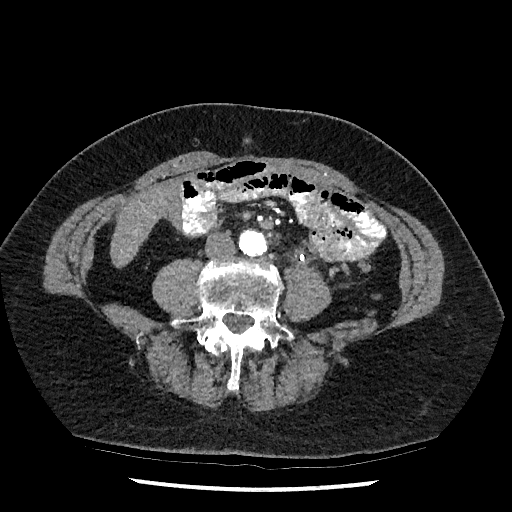 Computed tomography.

Liver: bounding box left=110, top=184, right=172, bottom=267.